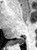 Magnetic resonance; Hippocampus
<segmentation>
  <posterior_hippocampus>(left=13, top=39, right=25, bottom=44)</posterior_hippocampus>
</segmentation>